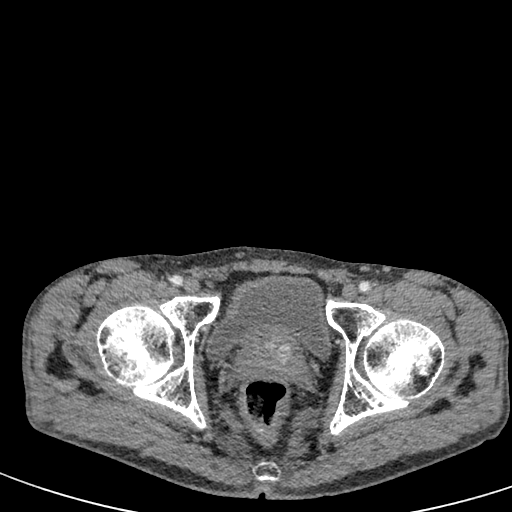 Computed tomography, Pelvis
{
  "urinary_bladder": [
    "box=[206, 276, 331, 360]"
  ]
}